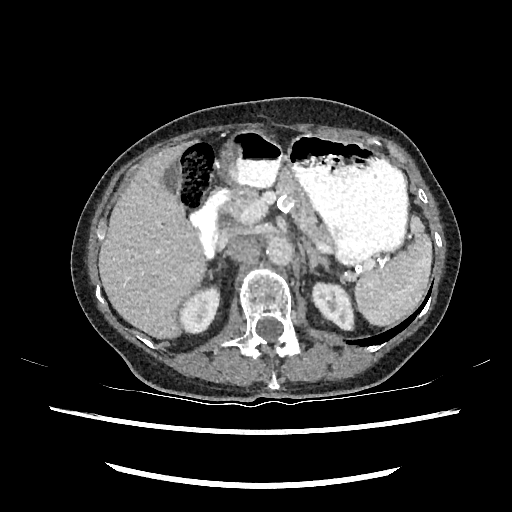 CT

2 kidney regions are located at left=181, top=290, right=217, bottom=331; left=313, top=284, right=352, bottom=328. The liver lies within left=99, top=141, right=205, bottom=338.